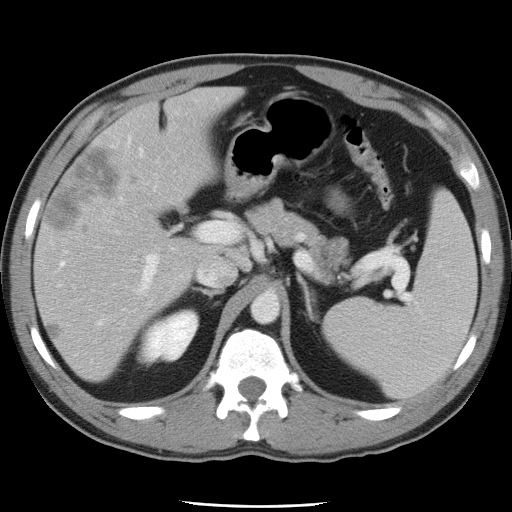 CT
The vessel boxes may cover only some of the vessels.
5 hepatic vessel regions are located at <box>201,223,235,240</box>, <box>140,149,141,152</box>, <box>140,255,155,292</box>, <box>60,262,63,265</box>, <box>98,322,100,323</box>.